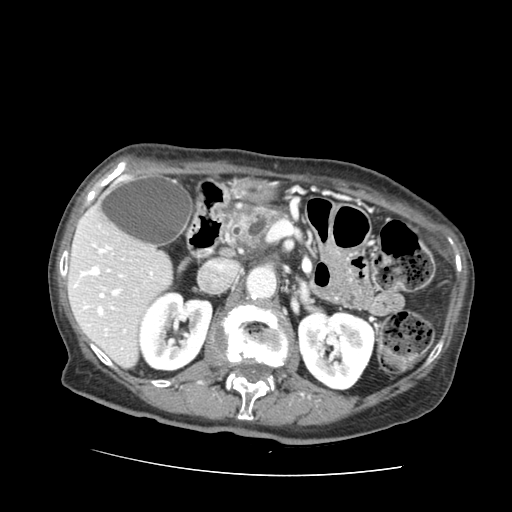 CT slice | 512x512
Pancreas: bounding box (224,200,284,254).